CT. Slice index 509. Image width 385 mm. 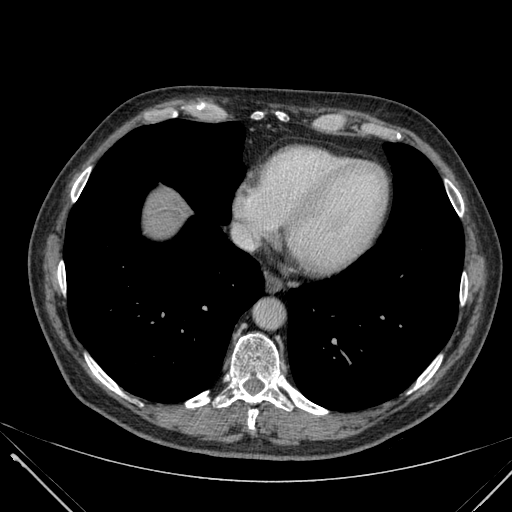 The liver is at x1=146 y1=189 x2=193 y2=234.